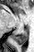

Medial temporal lobe. 34x52 px. MR.
{"posterior_hippocampus": ["l=13, t=28, r=27, b=45"]}